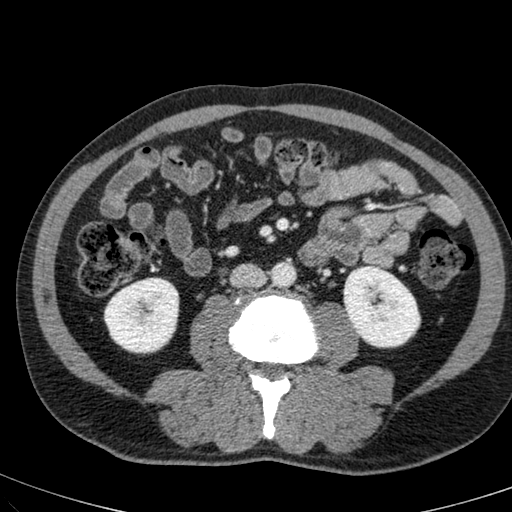
Abdomen. CT slice.
{"kidney": ["left=344, top=267, right=419, bottom=346", "left=105, top=279, right=177, bottom=351"]}